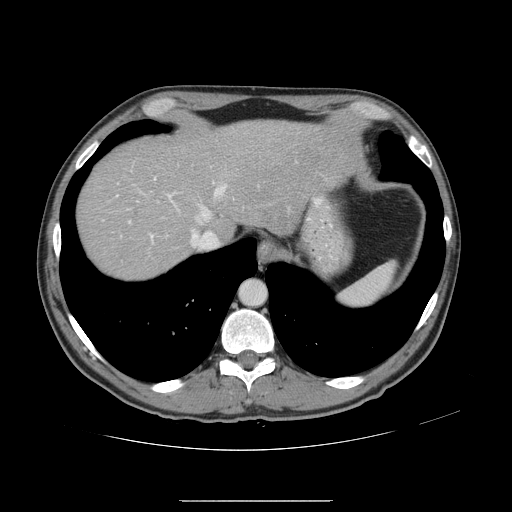
Liver; Computed tomography

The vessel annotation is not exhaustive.
hepatic_vessel:
  - 191, 230, 216, 247
  - 150, 234, 153, 240
  - 215, 184, 225, 196
  - 195, 206, 210, 222
  - 167, 194, 177, 209
  - 129, 221, 130, 222